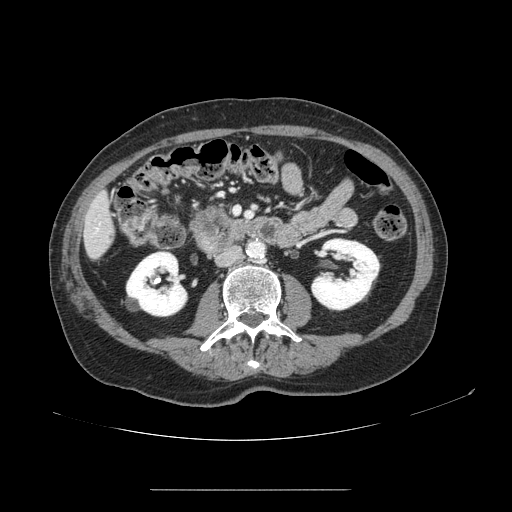 Abdomen | CT image

Pancreas at bbox=[193, 205, 249, 250].